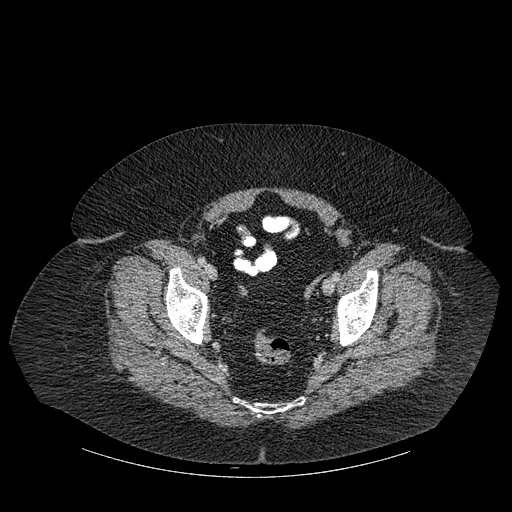
CT
3 bone regions are located at l=233, t=397, r=304, b=417; l=166, t=267, r=207, b=343; l=337, t=270, r=377, b=345.